Brain, Slice 68/155
FLAIR MRI.
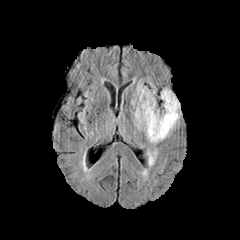
T1-weighted MRI.
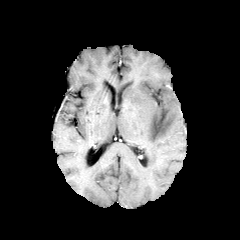
Post-contrast T1-weighted MR image.
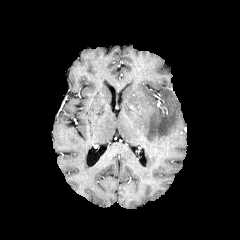
T2-weighted MR image.
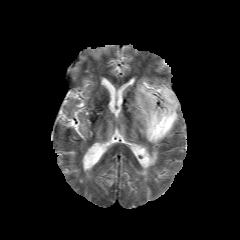
Edema: bounding box bbox(135, 82, 180, 142).